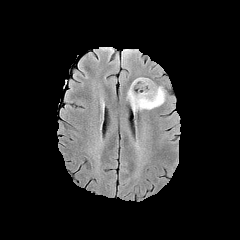
FLAIR magnetic resonance.
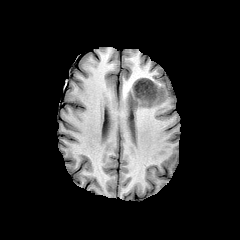
Same slice, T1-weighted MRI.
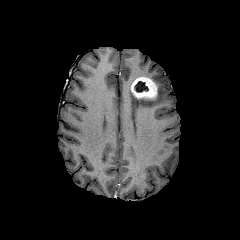
Post-contrast T1-weighted magnetic resonance.
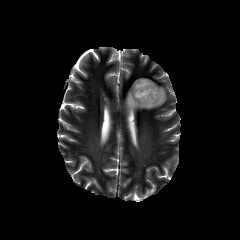
T2-weighted MR of the same slice.
Brain | Image size 240x240
{
  "enhancing_tumor": [
    "130:77:156:98"
  ],
  "edema": [
    "126:83:166:117"
  ],
  "non-enhancing_tumor_core": [
    "133:90:158:101",
    "134:81:148:92"
  ]
}